512x512 px | CT

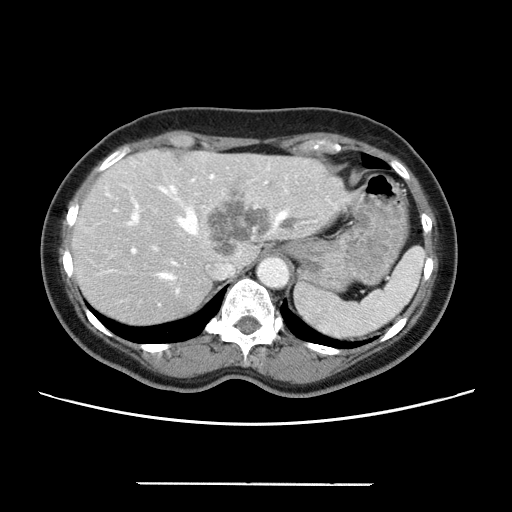
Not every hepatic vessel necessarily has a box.
The liver tumor is at (209,200,268,255). 7 hepatic vessel regions are bounded by (162,188,174,193), (179,209,196,233), (129,213,137,223), (277,212,285,222), (160,273,170,278), (136,205,136,208), (131,249,135,252).